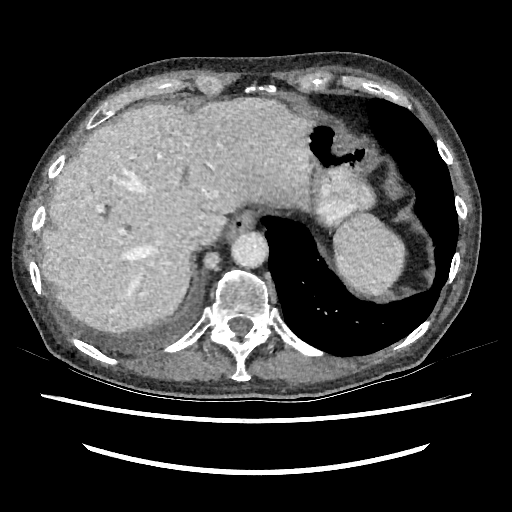 CT
The liver is located at (42, 96, 311, 332).